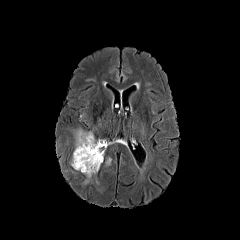
FLAIR MR image.
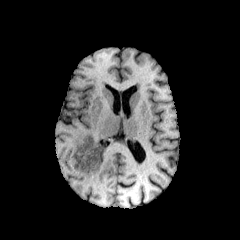
T1-weighted MR.
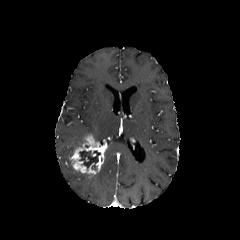
Post-contrast T1-weighted MRI.
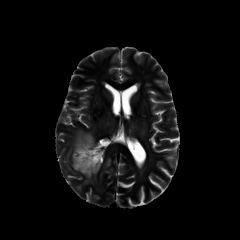
Same slice, T2-weighted MRI.
Head
The edema is located at {"x1": 73, "y1": 129, "x2": 93, "y2": 149}. The non-enhancing tumor core lies within {"x1": 79, "y1": 150, "x2": 100, "y2": 170}. The enhancing tumor is bounded by {"x1": 72, "y1": 134, "x2": 107, "y2": 177}.